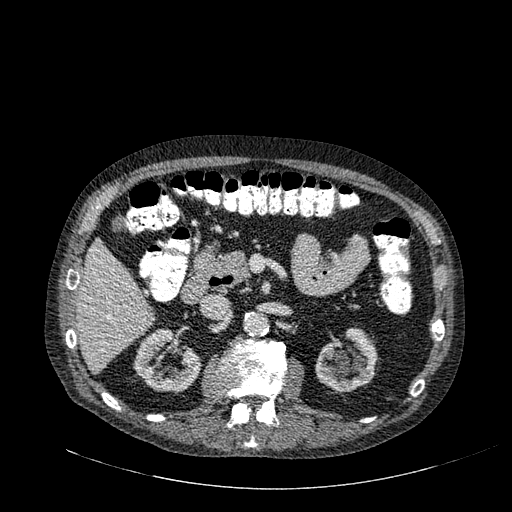

Image size 512x512. Computed tomography. Annotated regions:
• liver: 79, 239, 152, 372
• kidney: 315, 328, 377, 392; 133, 328, 201, 392